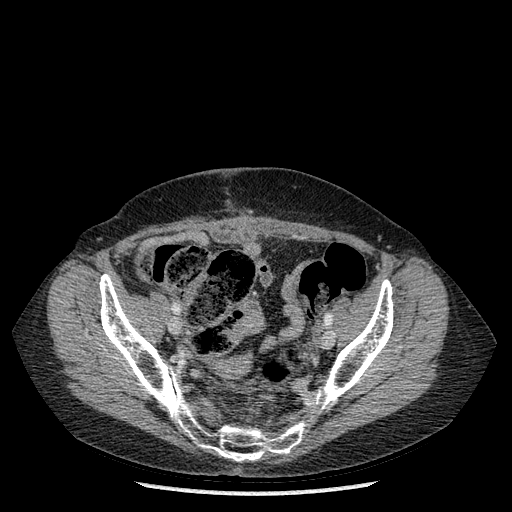 Image size 512x512 | CT
2 bone regions are located at l=99, t=274, r=307, b=461; l=310, t=279, r=393, b=413.